Lung | CT | Slice 140/248 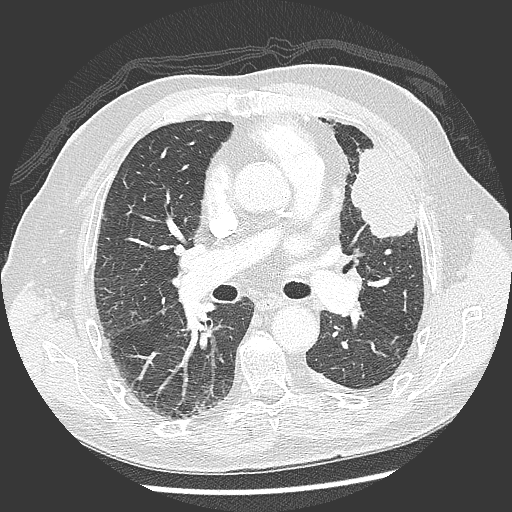

lung_tumor:
  - {"x1": 351, "y1": 145, "x2": 415, "y2": 236}